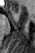 35x53 | MRI

Anterior hippocampus: [11, 6, 18, 13].